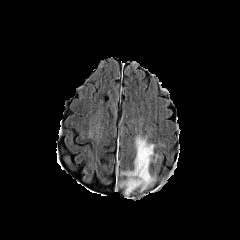
FLAIR MR image.
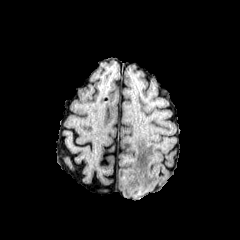
Same slice, T1-weighted MR image.
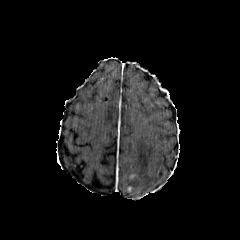
Post-contrast T1-weighted MR.
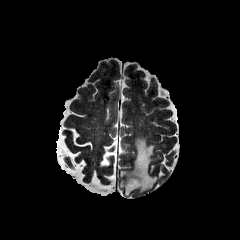
T2-weighted MRI.
Segmented structures:
- edema: box=[119, 135, 160, 197]